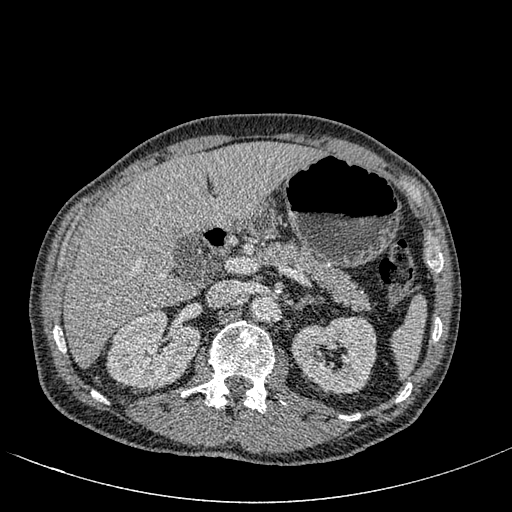
CT image
Liver = box=[64, 142, 325, 368].
Kidney = box=[292, 317, 375, 393]; box=[107, 310, 199, 387].